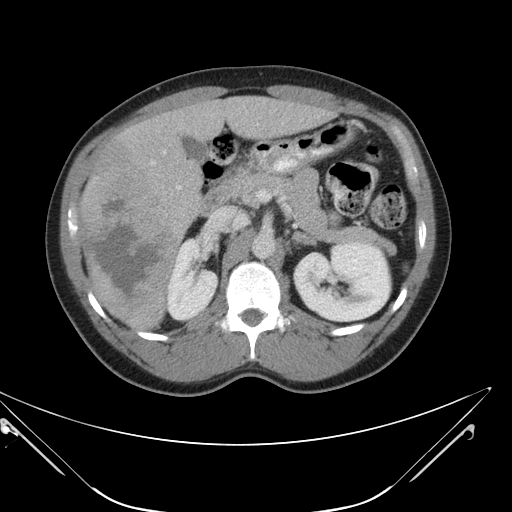

Liver. CT. 512x512. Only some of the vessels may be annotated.
{
  "hepatic_vessel": [
    "region(203, 207, 243, 233)",
    "region(151, 161, 154, 164)",
    "region(163, 150, 165, 153)",
    "region(176, 185, 180, 188)"
  ],
  "liver_tumor": [
    "region(80, 144, 178, 329)"
  ]
}